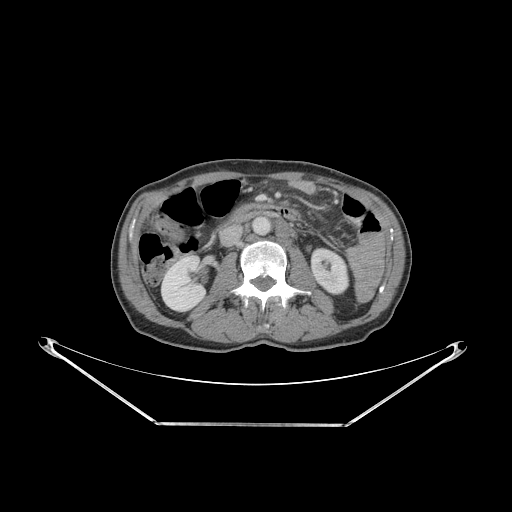
512x512 px. CT. <segmentation>
  <kidney>region(161, 256, 205, 311); region(311, 249, 347, 292)</kidney>
  <bone>region(232, 241, 309, 309)</bone>
</segmentation>